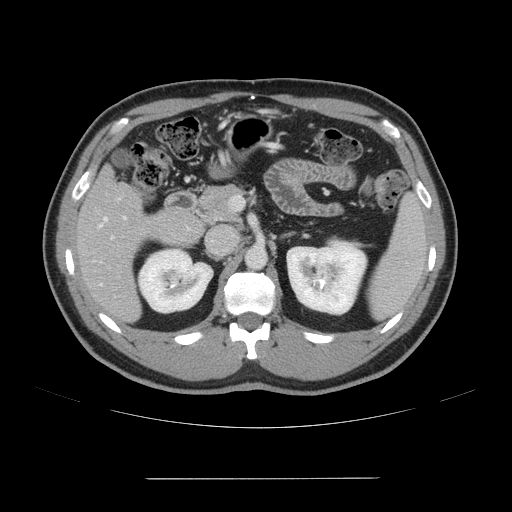
512x512 px | CT | Abdomen
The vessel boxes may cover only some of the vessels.
<segmentation>
  <hepatic_vessel>x1=104 y1=218 x2=106 y2=220, x1=100 y1=283 x2=101 y2=285, x1=123 y1=216 x2=125 y2=218, x1=111 y1=236 x2=113 y2=238, x1=99 y1=224 x2=102 y2=226, x1=117 y1=198 x2=120 y2=200</hepatic_vessel>
</segmentation>